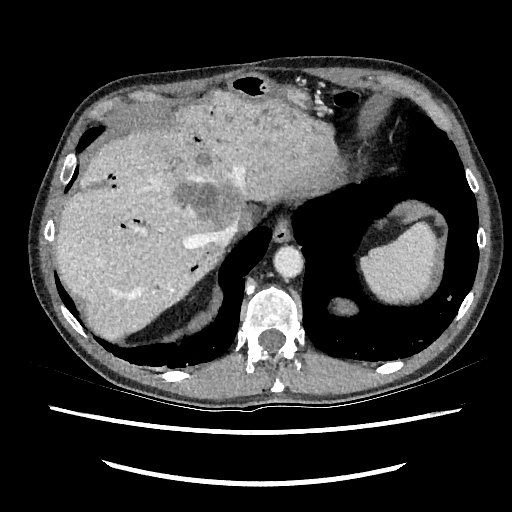 CT slice; Abdomen
Segmented structures:
- hepatic lesion: bbox(195, 153, 211, 166); bbox(175, 179, 251, 228); bbox(86, 180, 105, 190); bbox(168, 156, 179, 170)
- liver: bbox(56, 90, 339, 337)